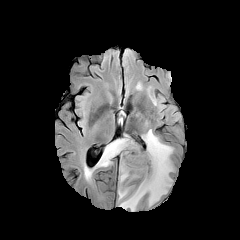
FLAIR MRI.
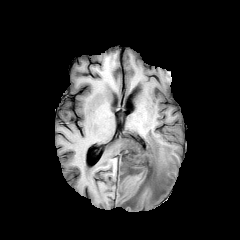
T1-weighted MRI of the same slice.
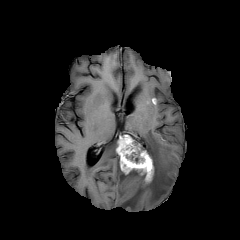
Post-contrast T1-weighted MR.
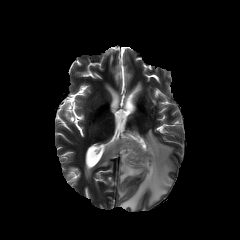
T2-weighted MR image.
Enhancing tumor: bounding box box=[116, 135, 153, 181].
Edema: bounding box box=[118, 129, 173, 211]; box=[84, 139, 118, 177]; box=[119, 170, 143, 183].
Non-enhancing tumor core: bounding box box=[127, 142, 158, 196].